CT image | Liver | Slice 68 of 151

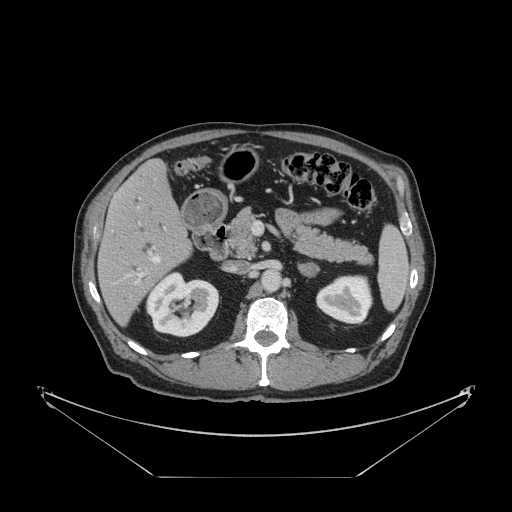
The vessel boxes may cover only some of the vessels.
5 hepatic vessel regions are bounded by (left=135, top=269, right=142, bottom=278), (left=149, top=253, right=159, bottom=262), (left=252, top=220, right=261, bottom=233), (left=124, top=274, right=130, bottom=277), (left=134, top=281, right=137, bottom=283).